Field of view 700x700 mm. CT scan slice. 512x512 px.

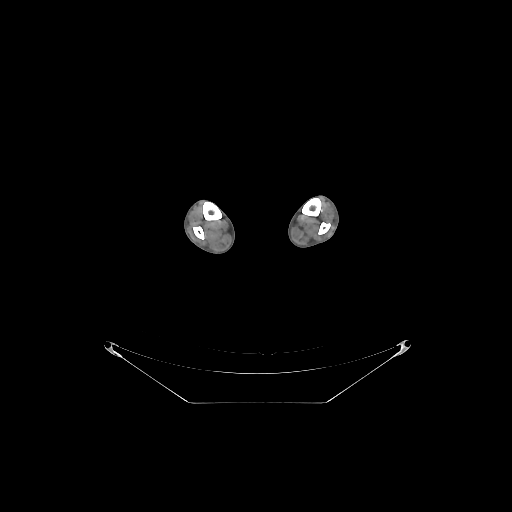
bone: bbox(203, 202, 221, 220); bbox(193, 226, 204, 239); bbox(302, 198, 321, 216); bbox(318, 222, 330, 234)